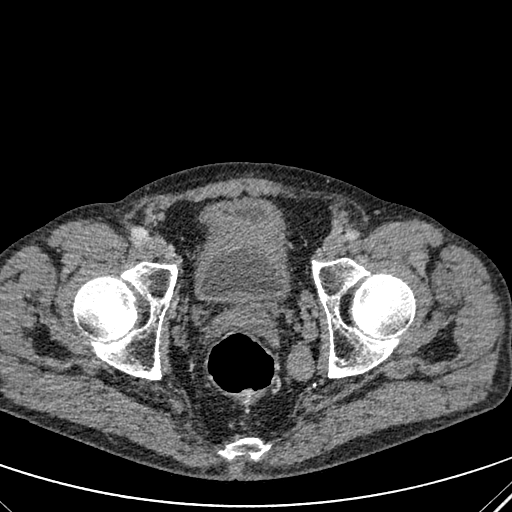

CT, 512x512, Lower abdomen
2 urinary bladder regions appear at rect(236, 208, 267, 226); rect(200, 243, 282, 298).